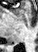
Hippocampus. MR. 38x52 px. The posterior hippocampus lies within (8, 44, 14, 45).